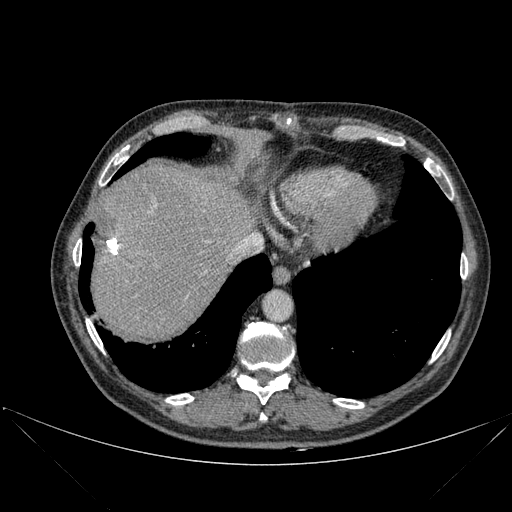

CT slice. Liver.

Lung: region(97, 254, 272, 392); region(292, 155, 461, 397); region(79, 223, 94, 310); region(112, 132, 209, 180).
Bone: region(460, 256, 467, 278); region(430, 332, 450, 362); region(73, 239, 81, 265); region(165, 393, 193, 405); region(242, 322, 293, 370); region(237, 374, 289, 404); region(99, 153, 127, 185); region(381, 138, 400, 145); region(333, 398, 364, 408); region(424, 159, 450, 186); region(86, 319, 104, 352).
Liver: region(91, 166, 255, 342).